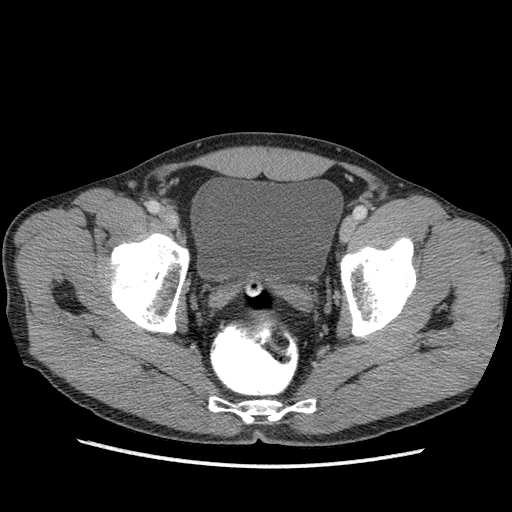

CT image, Lower abdomen
urinary bladder: (x1=190, y1=176, x2=343, y2=285)